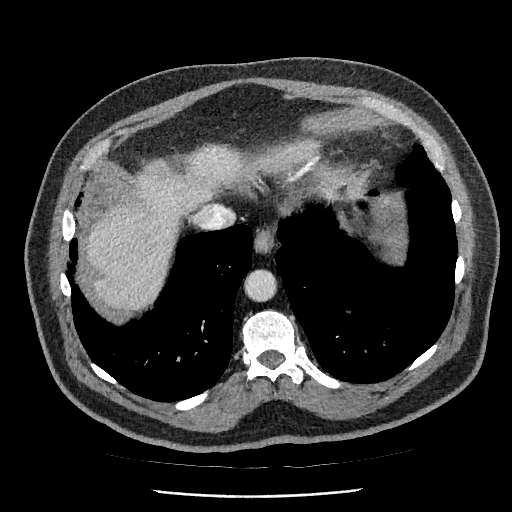
Computed tomography; Liver
{"liver": ["(87,146,249,310)"]}